FLAIR magnetic resonance.
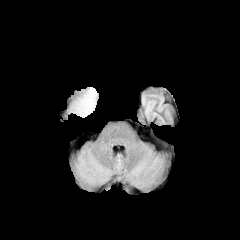
T1-weighted MRI.
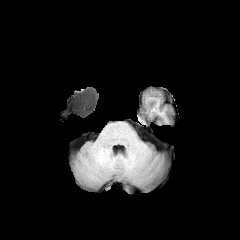
Post-contrast T1-weighted MR image.
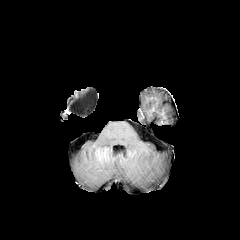
T2-weighted MR image.
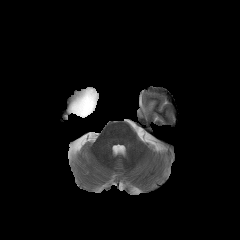
Brain
non-enhancing tumor core: l=70, t=88, r=97, b=115